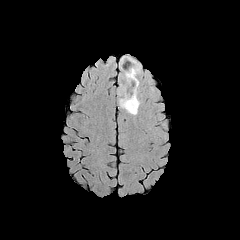
FLAIR magnetic resonance.
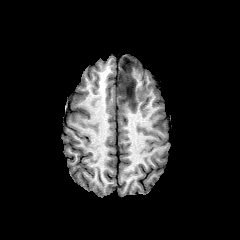
T1-weighted MR.
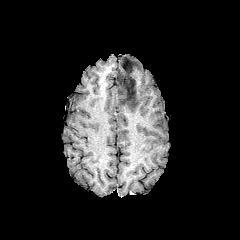
Post-contrast T1-weighted magnetic resonance of the same slice.
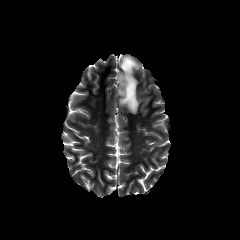
T2-weighted MRI.
Non-enhancing tumor core: bounding box 118:60:136:107.
Edema: bounding box 119:56:141:79, 118:80:139:114.